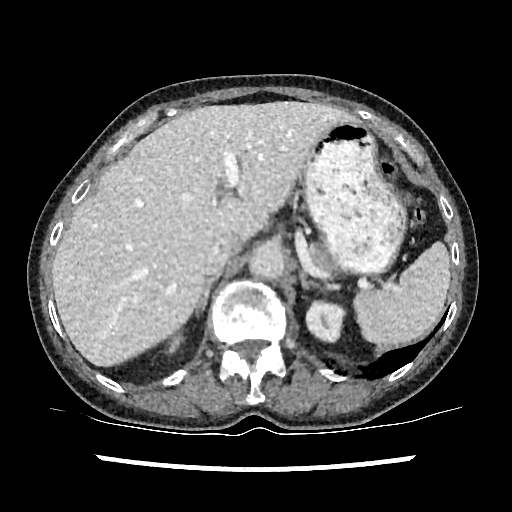

CT scan slice.
Segmented structures:
* liver: [x1=53, y1=103, x2=350, y2=365]